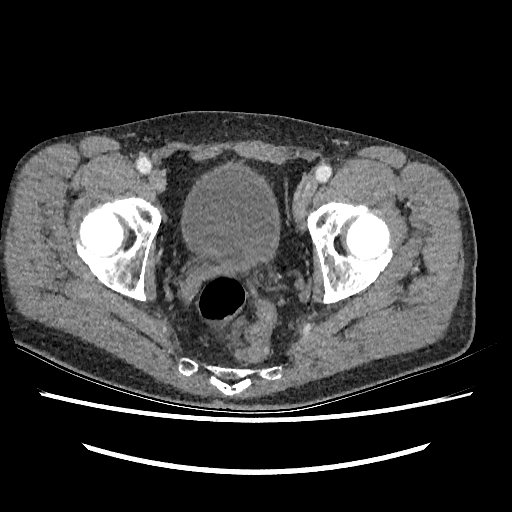 CT scan slice
The urinary bladder is bounded by <box>183,169,276,270</box>.